Field of view 350x350 mm, CT scan slice, Slice index 511, 512x512
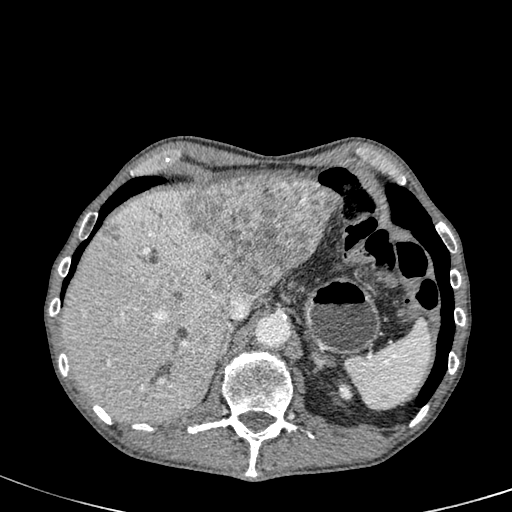 <segmentation>
  <liver>{"x1": 62, "y1": 190, "x2": 239, "y2": 422}, {"x1": 273, "y1": 270, "x2": 290, "y2": 286}</liver>
  <hepatic_lesion>{"x1": 103, "y1": 228, "x2": 117, "y2": 238}, {"x1": 174, "y1": 290, "x2": 183, "y2": 302}, {"x1": 182, "y1": 178, "x2": 338, "y2": 297}</hepatic_lesion>
</segmentation>